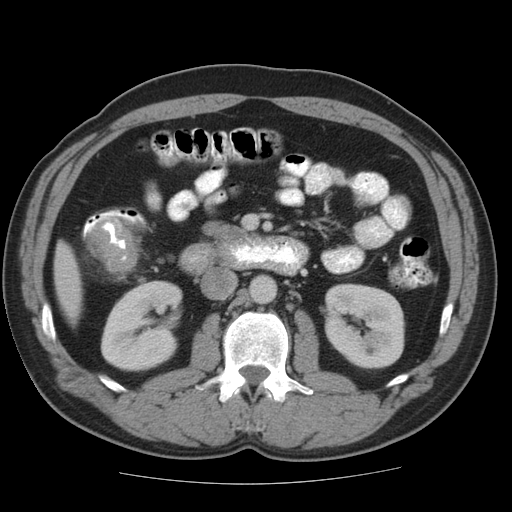 CT scan slice | Image size 512x512
<segmentation>
  <colon_tumor><box>87,220,136,270</box></colon_tumor>
</segmentation>